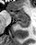
Medial temporal lobe; Magnetic resonance
The posterior hippocampus is at (x1=17, y1=20, x2=29, y2=27). The anterior hippocampus appears at (x1=8, y1=10, x2=28, y2=19).